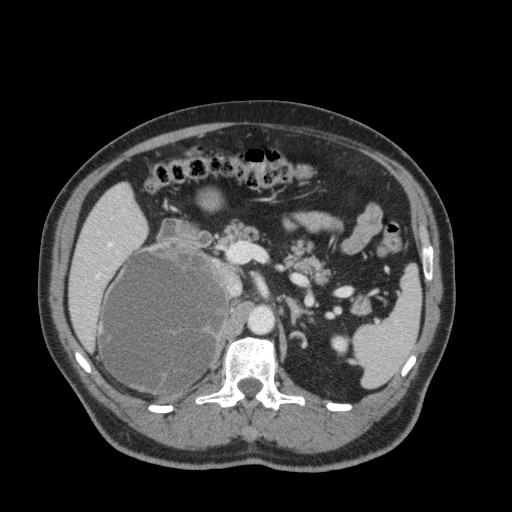
Image size 512x512, CT slice
Liver: bounding box <bbox>69, 184, 146, 349</bbox>.
Kidney: bounding box <bbox>333, 338, 345, 350</bbox>.